CT image, Slice 107 of 536, Image width 700 mm 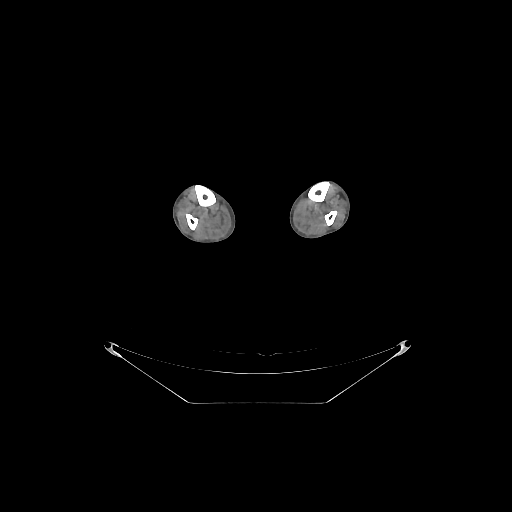
4 bone regions are located at (left=325, top=211, right=337, bottom=225), (left=186, top=214, right=197, bottom=229), (left=195, top=185, right=215, bottom=206), (left=308, top=182, right=329, bottom=201).